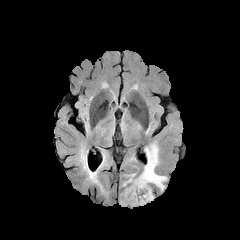
FLAIR MR image.
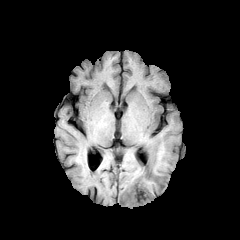
T1-weighted MR image.
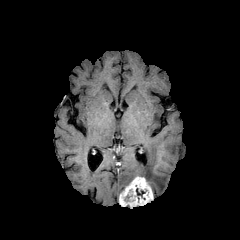
Post-contrast T1-weighted MR.
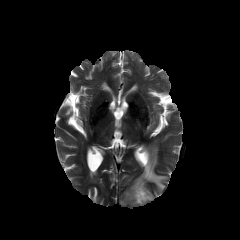
T2-weighted magnetic resonance of the same slice.
240x240 px.
Edema at bbox=[122, 174, 135, 185]; bbox=[139, 141, 167, 191].
Enhancing tumor at bbox=[119, 177, 153, 207].